CT scan slice. Chest. Slice 508/689. 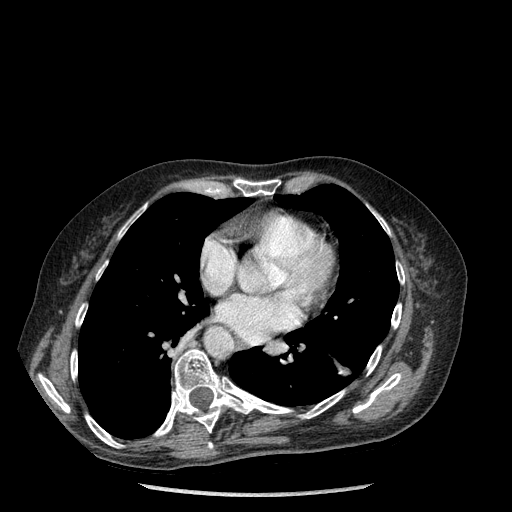
{
  "lung": [
    "229, 184, 398, 406",
    "78, 192, 251, 438"
  ],
  "bone": [
    "154, 349, 292, 436",
    "372, 210, 390, 234",
    "391, 303, 401, 328",
    "38, 374, 70, 412",
    "298, 390, 344, 418",
    "85, 414, 123, 448",
    "75, 303, 87, 326",
    "367, 345, 381, 375",
    "352, 373, 401, 413",
    "118, 203, 147, 238",
    "396, 262, 404, 284",
    "233, 178, 280, 196",
    "70, 350, 77, 380",
    "96, 261, 107, 277"
  ]
}